240x240 px, Head
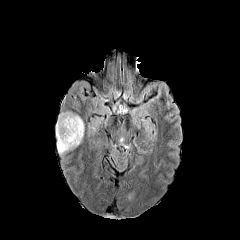
FLAIR MR.
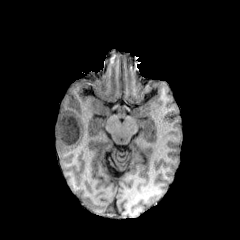
T1-weighted MR of the same slice.
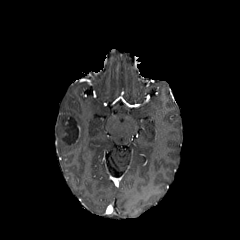
Post-contrast T1-weighted magnetic resonance.
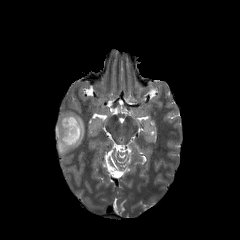
T2-weighted MR image.
<segmentation>
  <edema>region(56, 112, 84, 156)</edema>
  <non-enhancing_tumor_core>region(60, 113, 78, 145)</non-enhancing_tumor_core>
</segmentation>